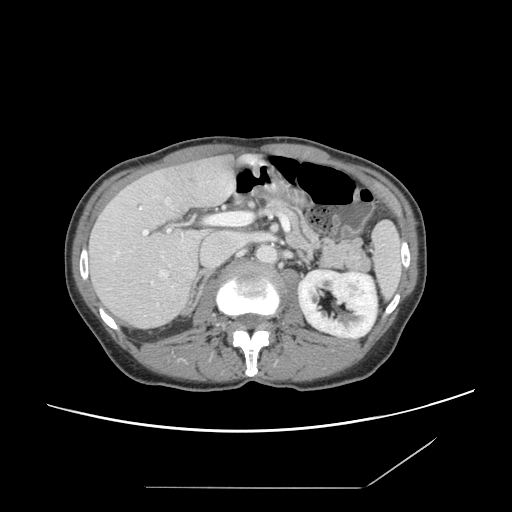 512x512, CT slice
Pancreas — {"x1": 254, "y1": 195, "x2": 370, "y2": 273}.
Pancreatic tumor — {"x1": 258, "y1": 197, "x2": 266, "y2": 207}.